Head
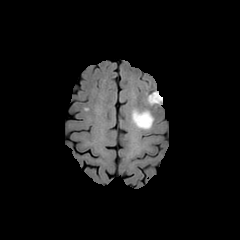
FLAIR MRI.
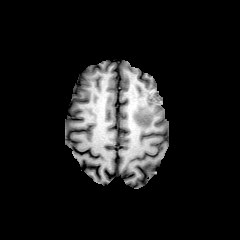
T1-weighted MRI of the same slice.
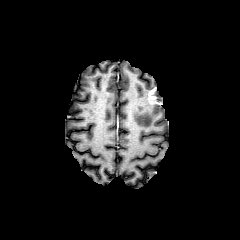
Post-contrast T1-weighted MR image.
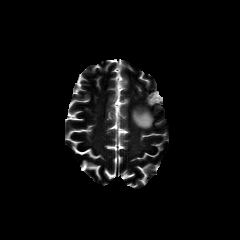
T2-weighted magnetic resonance.
The edema is bounded by bbox(132, 96, 155, 129). The enhancing tumor is bounded by bbox(148, 87, 162, 104). The non-enhancing tumor core is bounded by bbox(153, 90, 162, 102).